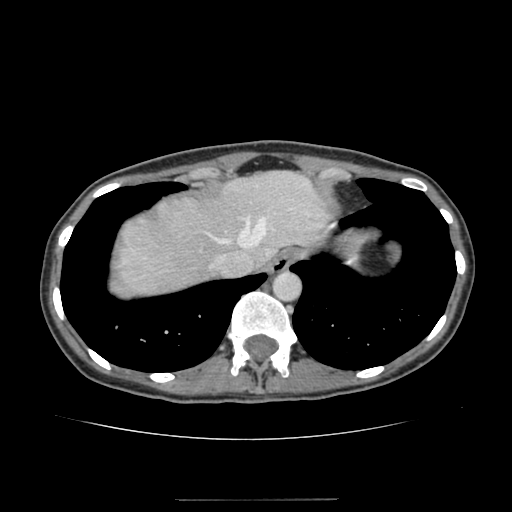

Liver; Computed tomography

Liver = box=[110, 171, 330, 296].